Abdomen. Image size 512x512. CT.

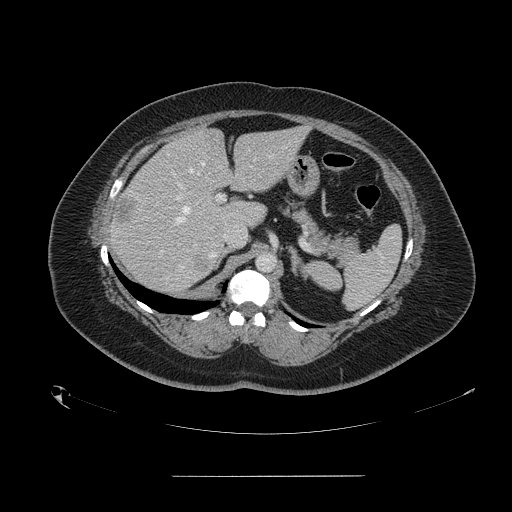

Spleen at 306 226 401 308.